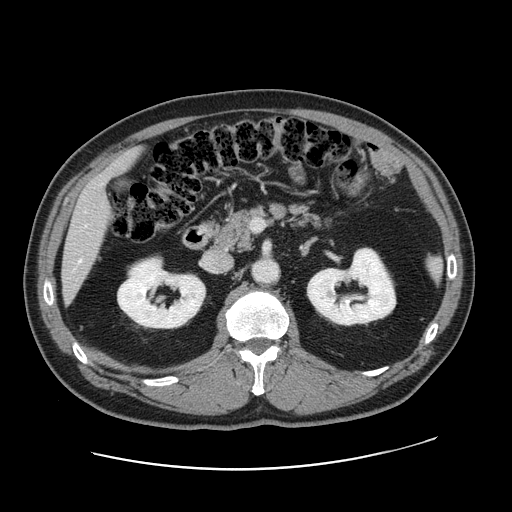 CT scan slice. 512x512. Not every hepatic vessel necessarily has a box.
Annotated regions:
* hepatic vessel: <bbox>78, 258, 82, 261</bbox>, <bbox>67, 295, 69, 297</bbox>, <bbox>95, 151, 136, 184</bbox>, <bbox>104, 201, 108, 210</bbox>, <bbox>85, 224, 87, 226</bbox>